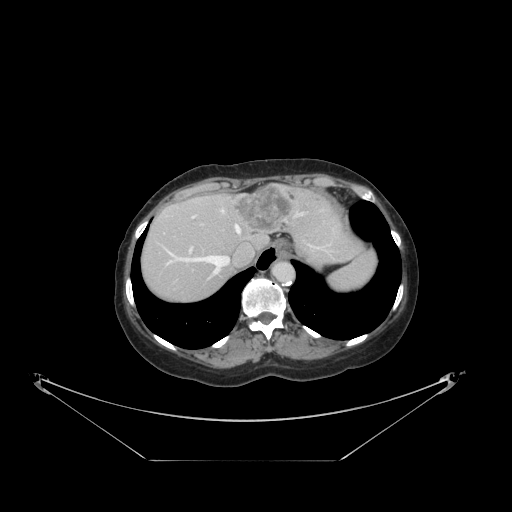 CT scan slice | Image size 512x512
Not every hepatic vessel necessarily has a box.
8 hepatic vessel regions are located at <bbox>192, 216, 194, 218</bbox>, <bbox>165, 249, 230, 275</bbox>, <bbox>237, 244, 252, 255</bbox>, <bbox>220, 209, 224, 212</bbox>, <bbox>234, 258, 237, 263</bbox>, <bbox>234, 224, 240, 233</bbox>, <bbox>189, 247, 192, 252</bbox>, <bbox>318, 248, 321, 249</bbox>. The liver tumor is at <bbox>231, 185, 294, 234</bbox>.